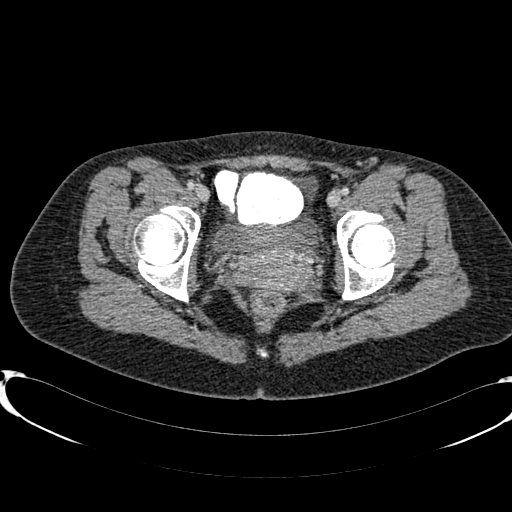 Pelvis; CT slice

Segmented structures:
• urinary bladder: [215,204,316,252]